CT | Field of view 306x306 mm

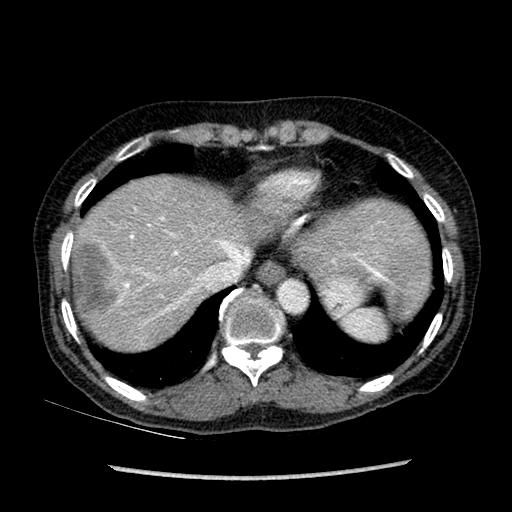
focal liver lesion: (70,243,118,314) | liver: (291,200,431,313), (73,175,282,351)